CT, Liver, Image size 512x512 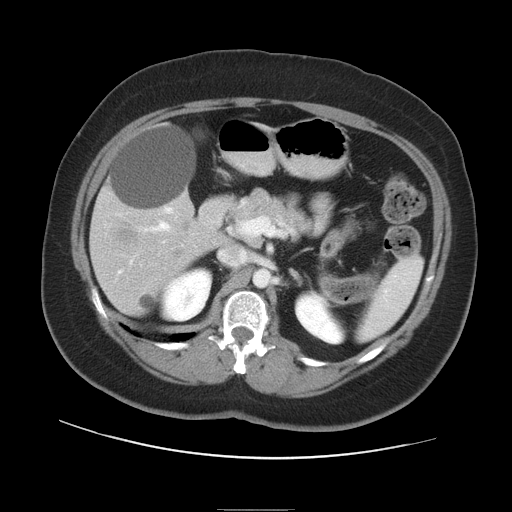
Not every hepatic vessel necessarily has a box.
Segmented structures:
- hepatic vessel: box=[166, 208, 171, 212]; box=[153, 222, 169, 229]